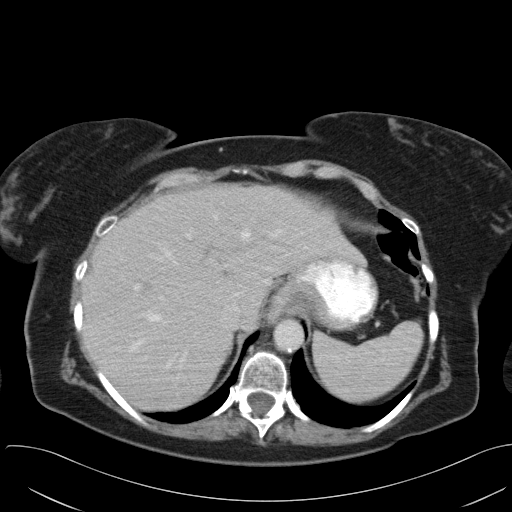

Abdomen. Computed tomography. {
  "spleen": [
    "bbox=[314, 321, 422, 403]"
  ]
}